Computed tomography; Slice 38/141 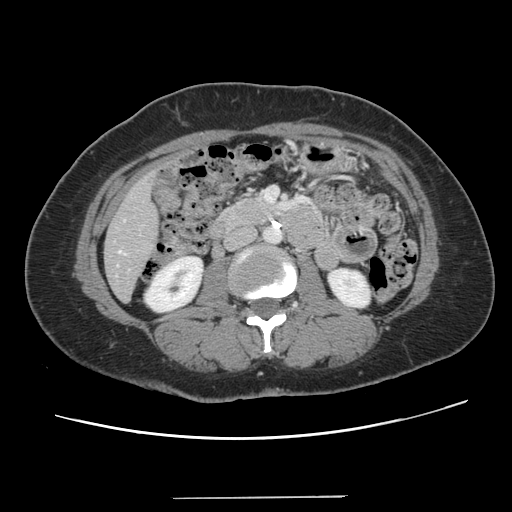

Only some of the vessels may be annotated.
{"hepatic_vessel": ["bbox=[119, 250, 125, 254]"]}